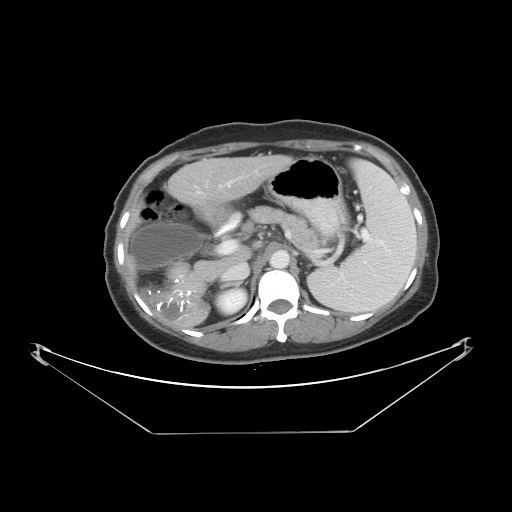

512x512 px. Liver. CT scan slice. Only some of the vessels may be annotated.
liver_tumor:
  - {"x1": 144, "y1": 276, "x2": 205, "y2": 322}
hepatic_vessel:
  - {"x1": 228, "y1": 175, "x2": 248, "y2": 185}
  - {"x1": 224, "y1": 243, "x2": 233, "y2": 251}
  - {"x1": 223, "y1": 184, "x2": 225, "y2": 185}